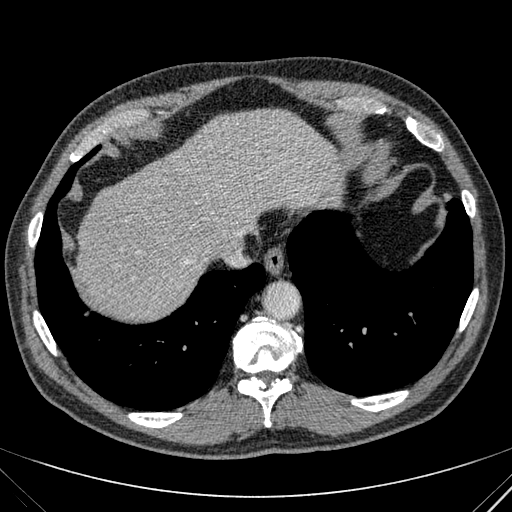 Computed tomography
The liver is at bbox(76, 110, 339, 318).